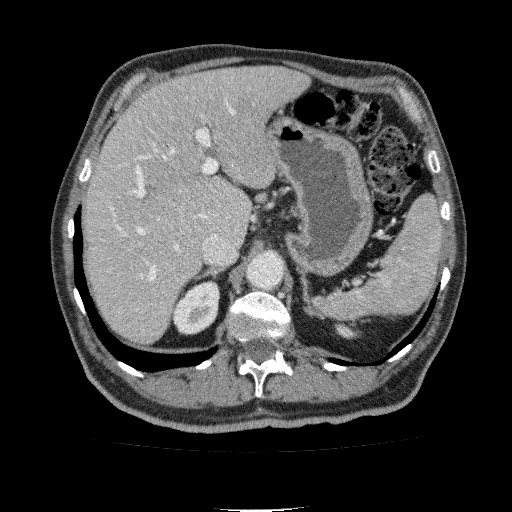

512x512 px. CT slice.
Kidney: bounding box (x1=337, y1=328, x2=351, y2=335), (x1=174, y1=282, x2=217, y2=333).
Liver: bounding box (x1=85, y1=68, x2=310, y2=342).